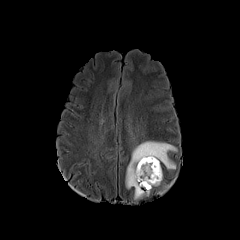
FLAIR MR image.
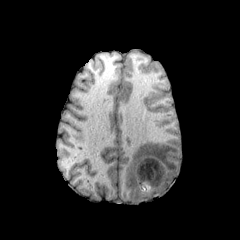
T1-weighted MRI.
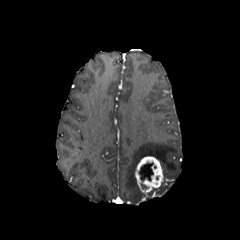
Same slice, post-contrast T1-weighted MRI.
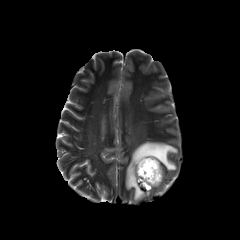
T2-weighted magnetic resonance.
240x240.
Enhancing tumor = box(134, 156, 163, 192).
Edema = box(125, 141, 176, 200).
Non-enhancing tumor core = box(139, 162, 153, 180).